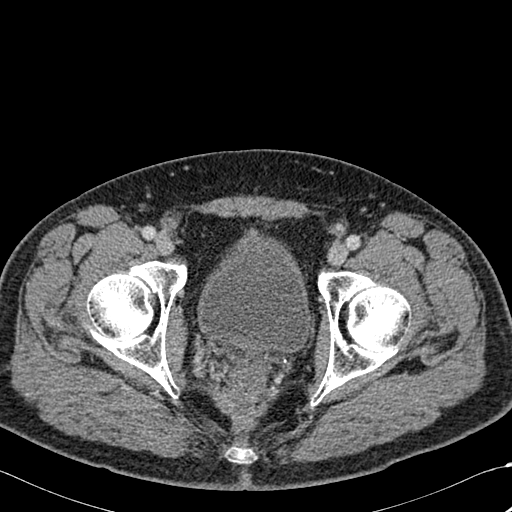 Computed tomography. • bone: l=317, t=271, r=409, b=398; l=86, t=261, r=186, b=393; l=234, t=448, r=249, b=462